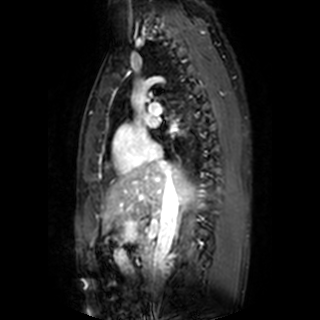
MR image.

Left atrium: bounding box (145, 114, 158, 127).